240x240, Slice index 59
FLAIR MRI.
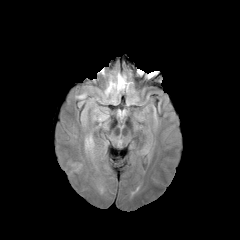
T1-weighted MR image.
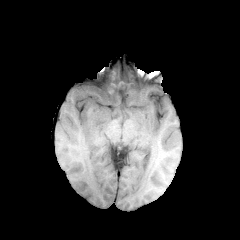
Post-contrast T1-weighted MRI.
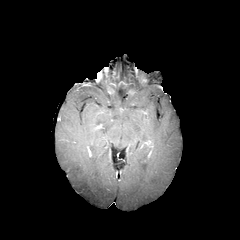
T2-weighted magnetic resonance.
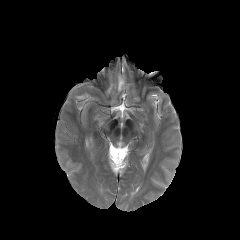
edema: bbox=[101, 70, 133, 102]; bbox=[76, 92, 87, 99]; bbox=[118, 109, 127, 119]; bbox=[87, 97, 101, 103]